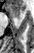 Medial temporal lobe. MRI.

anterior_hippocampus:
  - 10, 5, 20, 18